CT slice; Abdomen
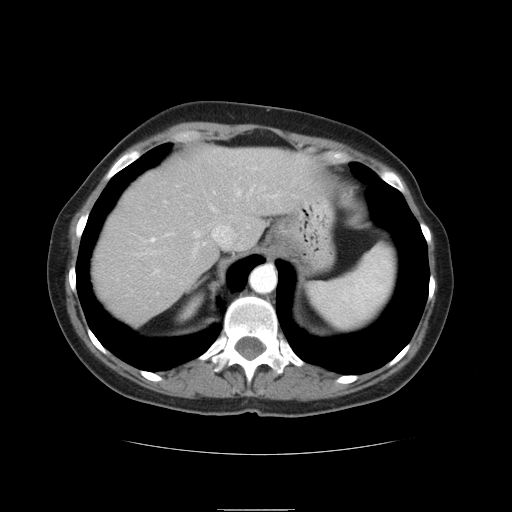

The spleen is at <box>306,244,396,330</box>.